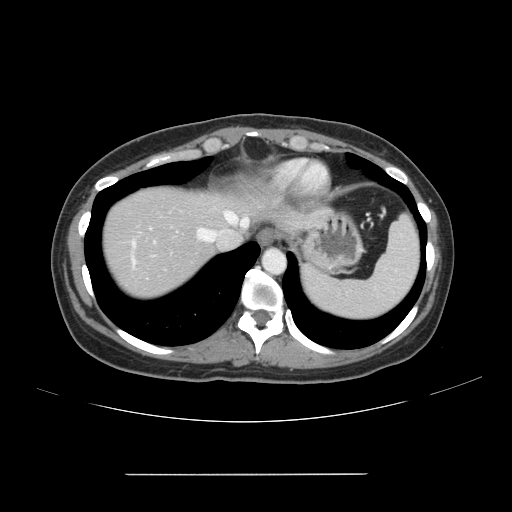 CT scan slice. Image size 512x512. Liver. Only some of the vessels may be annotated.
Findings:
* hepatic vessel: {"x1": 225, "y1": 212, "x2": 236, "y2": 223}, {"x1": 133, "y1": 261, "x2": 134, "y2": 264}, {"x1": 133, "y1": 243, "x2": 134, "y2": 245}, {"x1": 198, "y1": 229, "x2": 215, "y2": 241}, {"x1": 241, "y1": 218, "x2": 247, "y2": 226}